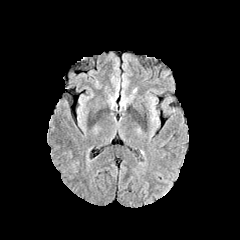
FLAIR MRI.
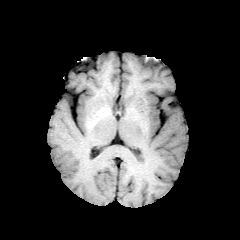
T1-weighted MR image of the same slice.
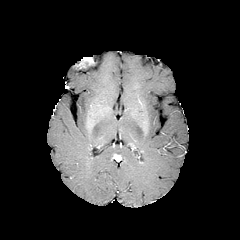
Post-contrast T1-weighted MR.
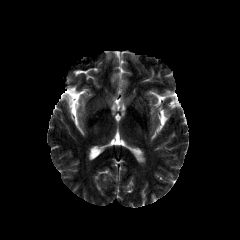
T2-weighted magnetic resonance of the same slice.
240x240.
The edema is at box=[149, 98, 156, 122].